FLAIR magnetic resonance.
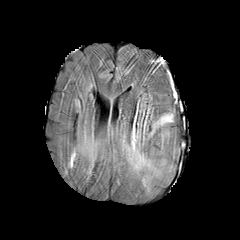
T1-weighted MRI.
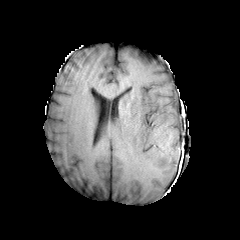
Post-contrast T1-weighted MR image.
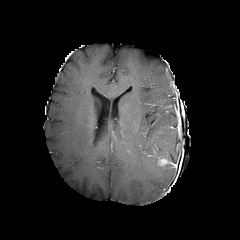
T2-weighted MR image.
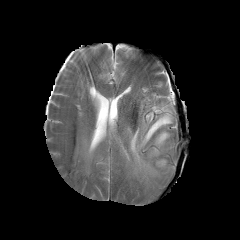
Brain
Segmented structures:
• edema: rect(128, 112, 173, 169)